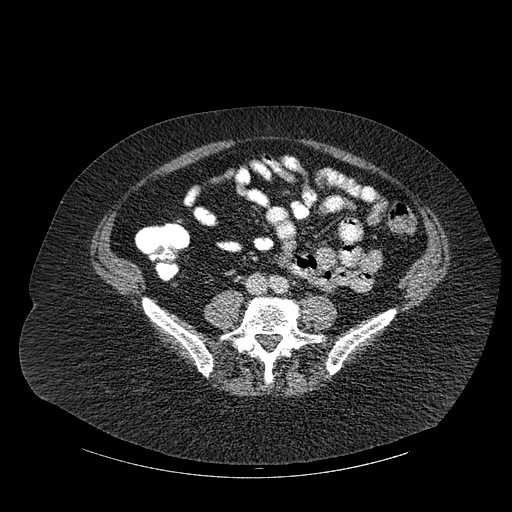 CT | 512x512 px

Bone — 221 297 322 383, 143 298 212 376, 326 309 395 374.